Computed tomography, Field of view 415 mm wide, 2.50 mm slice spacing
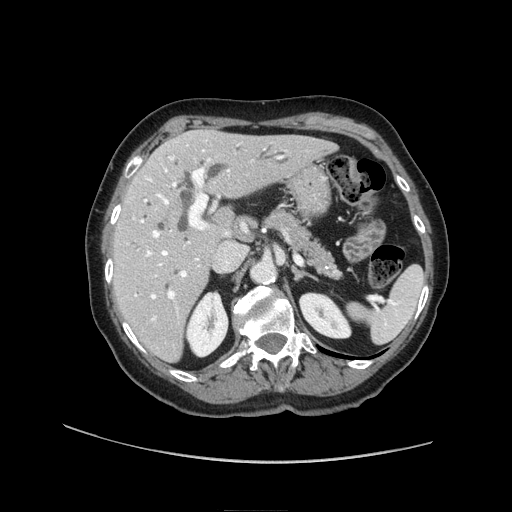
The pancreas is at [270, 208, 339, 277].